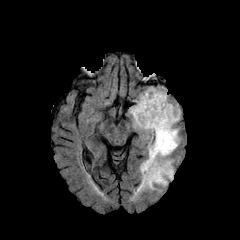
FLAIR MRI.
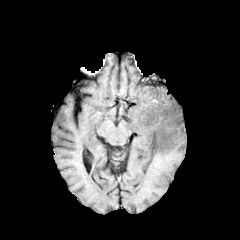
T1-weighted MR image.
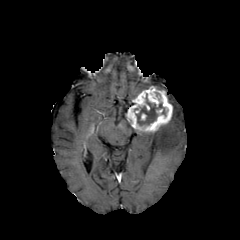
Same slice, post-contrast T1-weighted MRI.
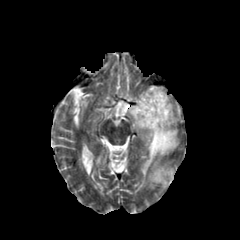
Same slice, T2-weighted MR.
240x240 px
<segmentation>
  <non-enhancing_tumor_core>box=[136, 104, 156, 124]</non-enhancing_tumor_core>
  <enhancing_tumor>box=[140, 113, 147, 121]; box=[127, 86, 172, 133]</enhancing_tumor>
  <edema>box=[140, 104, 180, 186]</edema>
</segmentation>